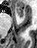

MR
{
  "anterior_hippocampus": [
    "x1=17 y1=7 x2=23 y2=17"
  ]
}